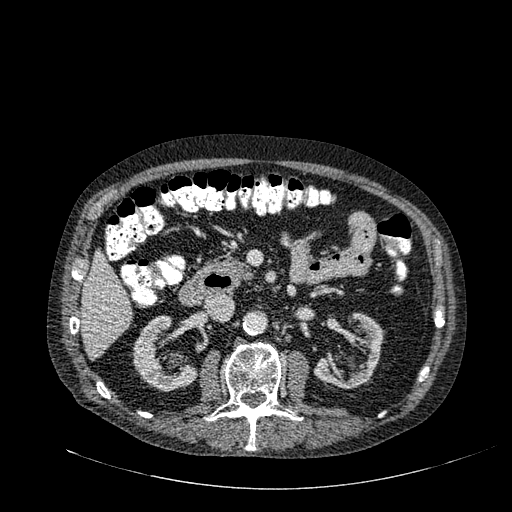

CT image
2 kidney regions are bounded by [133, 315, 197, 391], [314, 313, 384, 388]. The liver lies within [82, 250, 131, 359].